CT | Slice 42/97 | Image width 460 mm 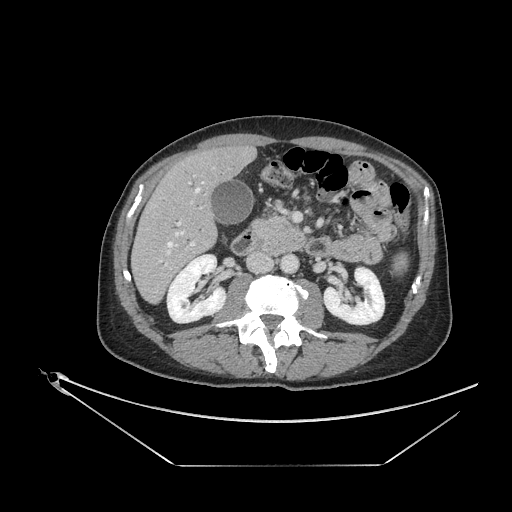 {
  "pancreatic_tumor": [
    "270,222,302,250"
  ],
  "pancreas": [
    "253,216,304,250"
  ]
}